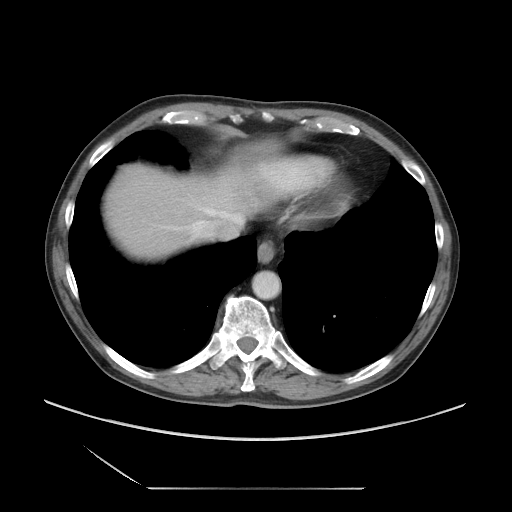 Computed tomography; Abdomen
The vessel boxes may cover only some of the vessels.
4 hepatic vessel regions appear at box=[195, 221, 217, 235]; box=[189, 204, 231, 217]; box=[158, 226, 178, 229]; box=[225, 225, 237, 237].